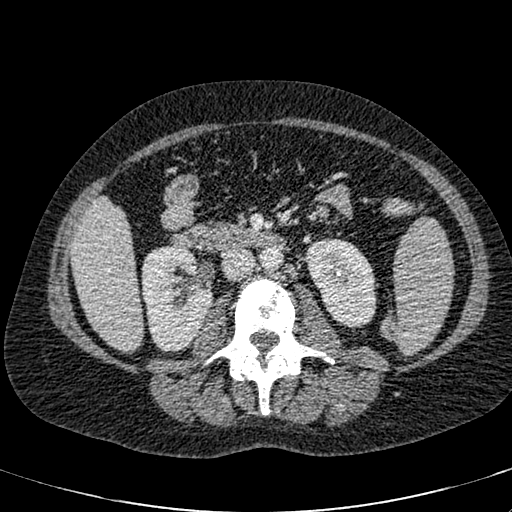
Abdomen | Computed tomography
{
  "liver": [
    "rect(71, 197, 142, 351)"
  ],
  "kidney": [
    "rect(142, 243, 212, 350)",
    "rect(306, 239, 375, 326)"
  ]
}